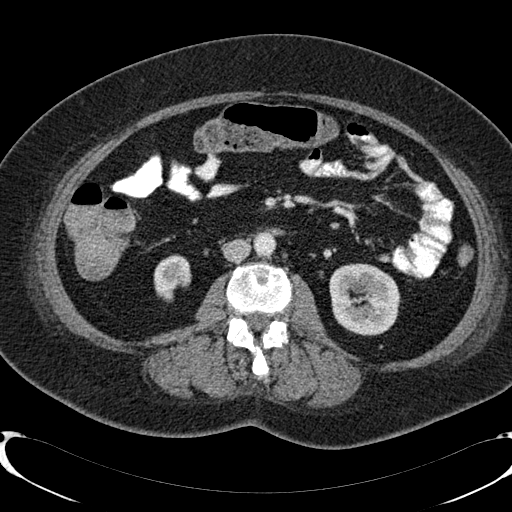 Abdomen, CT slice
2 kidney regions are bounded by [155,256,190,298], [330,264,398,334].